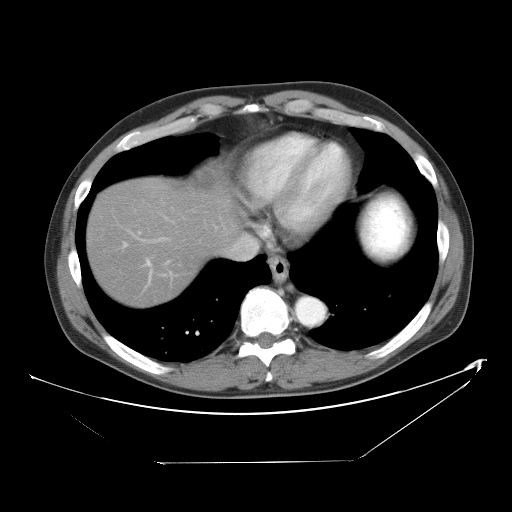

512x512 | CT | Liver

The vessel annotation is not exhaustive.
{
  "hepatic_vessel": [
    "(left=145, top=260, right=148, bottom=265)",
    "(left=123, top=242, right=126, bottom=247)",
    "(left=148, top=270, right=152, bottom=284)"
  ],
  "liver_tumor": [
    "(left=180, top=169, right=226, bottom=193)"
  ]
}